FLAIR MRI.
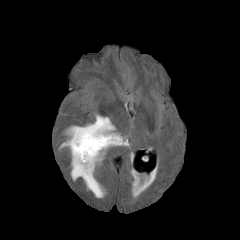
T1-weighted MR image.
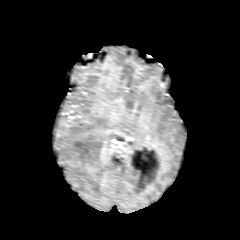
Post-contrast T1-weighted MRI.
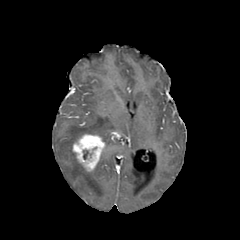
T2-weighted MRI.
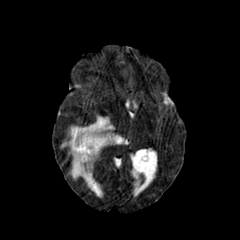
Image size 240x240. Head.
enhancing_tumor:
  - [69,132,106,173]
edema:
  - [70,152,103,197]
  - [60,115,128,147]